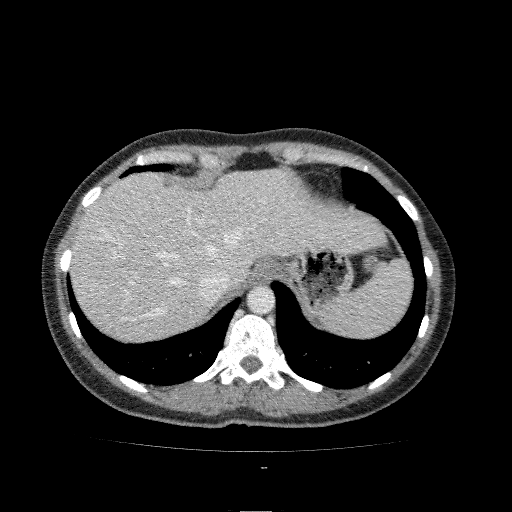 CT image

The liver appears at (left=71, top=169, right=385, bottom=340).